Slice 43 of 88; CT slice; Image size 512x512

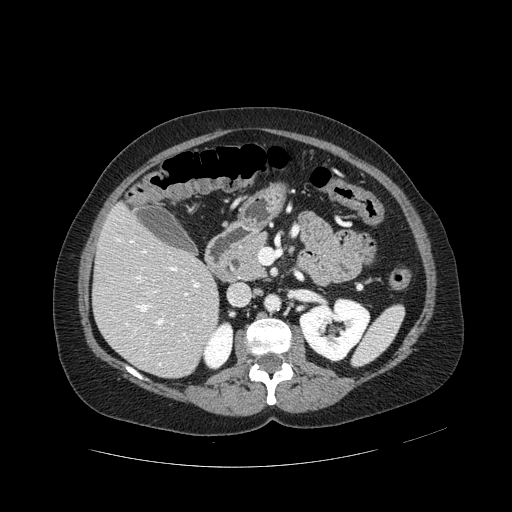
The pancreas appears at region(233, 234, 266, 279).